Field of view 240x240 mm. 240x240 px. Slice index 66.
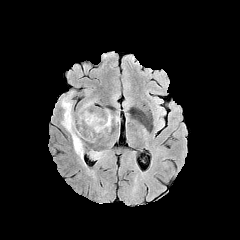
FLAIR MR.
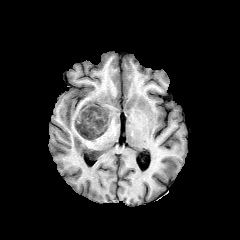
T1-weighted MR image of the same slice.
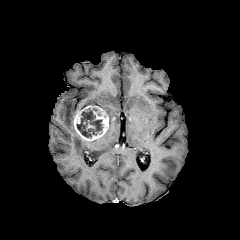
Same slice, post-contrast T1-weighted MRI.
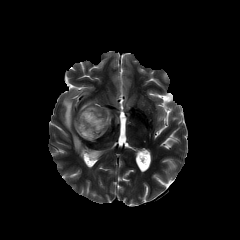
T2-weighted MRI of the same slice.
{
  "non-enhancing_tumor_core": [
    "<box>77,108,102,137</box>"
  ],
  "enhancing_tumor": [
    "<box>74,105,108,140</box>"
  ],
  "edema": [
    "<box>89,150,104,160</box>",
    "<box>106,109,113,131</box>",
    "<box>61,91,84,159</box>"
  ]
}